Brain, Field of view 240x240 mm, Slice 69 of 155
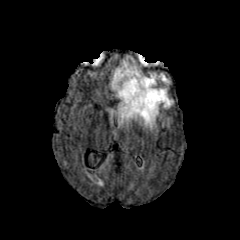
FLAIR MRI.
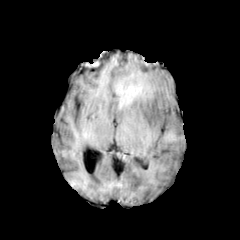
T1-weighted magnetic resonance.
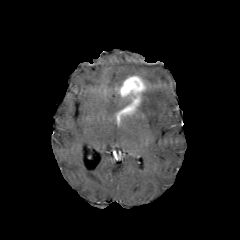
Same slice, post-contrast T1-weighted MRI.
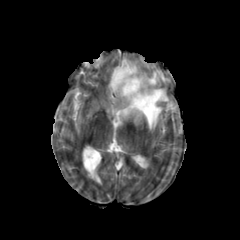
T2-weighted MRI.
- enhancing tumor: left=116, top=75, right=145, bottom=125
- edema: left=111, top=61, right=173, bottom=128